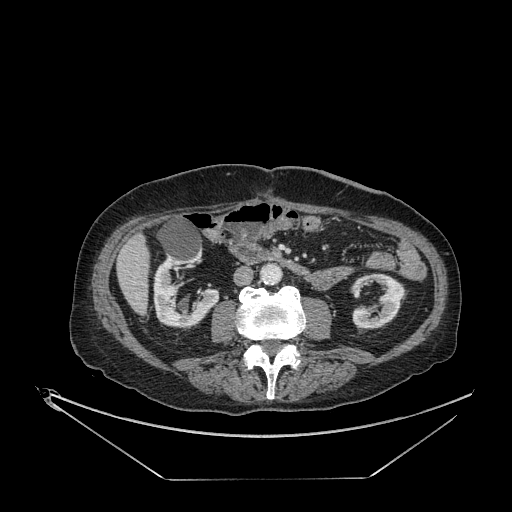

CT image
Liver — [x1=117, y1=233, x2=148, y2=315].
Kidney — [x1=352, y1=274, x2=404, y2=328], [x1=154, y1=256, x2=218, y2=327].